FLAIR MR.
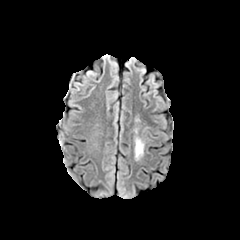
T1-weighted MR image.
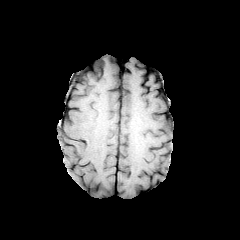
Post-contrast T1-weighted MR.
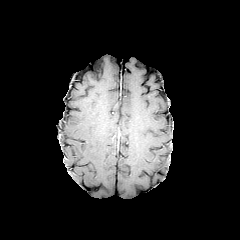
T2-weighted magnetic resonance.
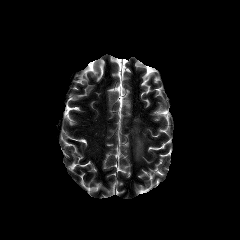
Head.
The edema is located at x1=134 y1=137 x2=144 y2=159.